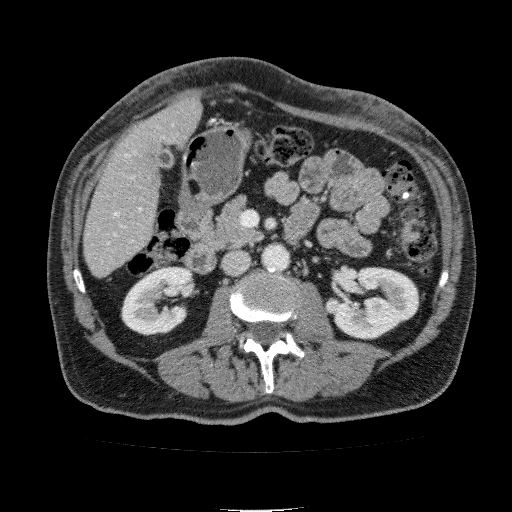 CT slice. Kidney = (left=122, top=267, right=194, bottom=333), (left=327, top=268, right=417, bottom=337).
Liver = (left=86, top=95, right=202, bottom=277).